FLAIR MR image.
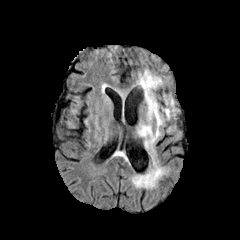
T1-weighted MR.
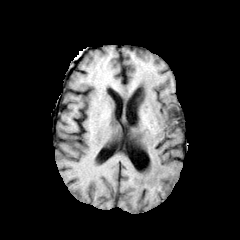
Post-contrast T1-weighted MRI.
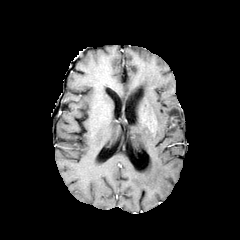
T2-weighted MR image.
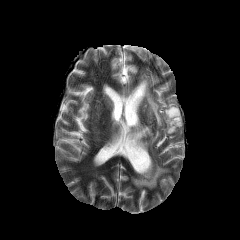
Edema — bbox=[132, 69, 179, 188].